Image size 512x512 | Computed tomography 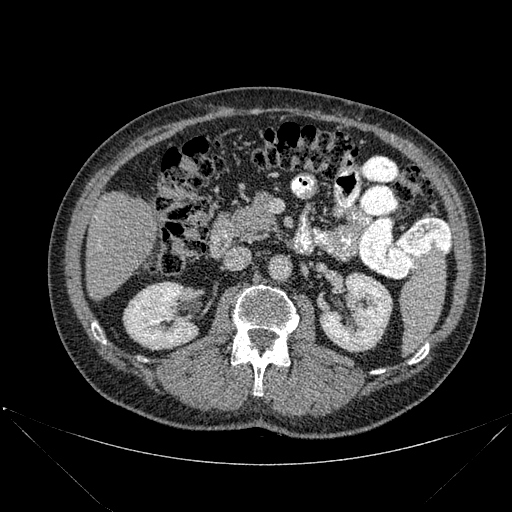
<segmentation>
  <bone>x1=409 y1=343 x2=428 y2=363, x1=92 y1=323 x2=105 y2=343, x1=231 y1=285 x2=298 y2=395</bone>
  <liver>x1=86 y1=191 x2=155 y2=297</liver>
  <kidney>x1=320 y1=274 x2=391 y2=350, x1=123 y1=282 x2=197 y2=349</kidney>
</segmentation>